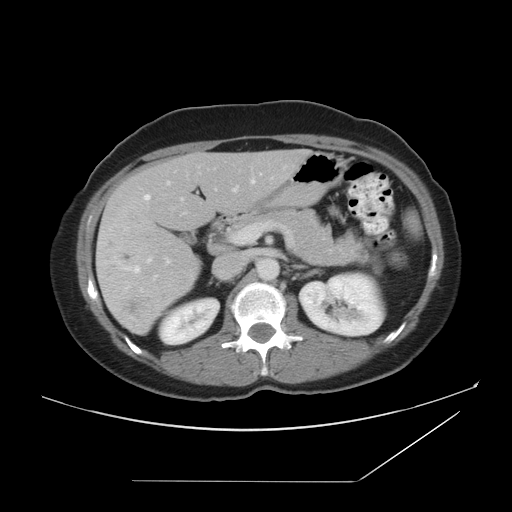
Liver | CT image

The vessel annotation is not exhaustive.
Annotated regions:
- liver tumor: 127:302:139:314
- hepatic vessel: 199:171:200:173, 114:256:116:257, 198:167:199:168, 148:257:151:261, 140:288:142:291, 233:186:237:191, 99:235:106:244, 144:194:150:199, 250:178:255:183, 165:257:169:263, 155:275:156:276, 180:198:183:200, 180:212:186:214, 118:261:139:272, 167:181:169:184